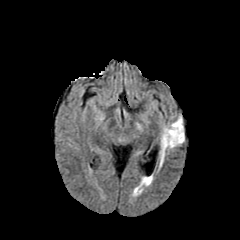
FLAIR MRI.
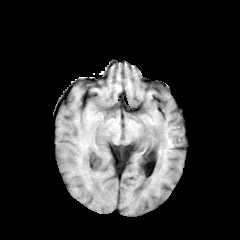
T1-weighted magnetic resonance.
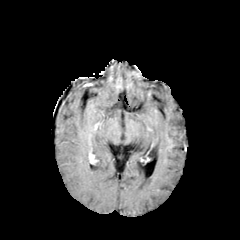
Post-contrast T1-weighted magnetic resonance.
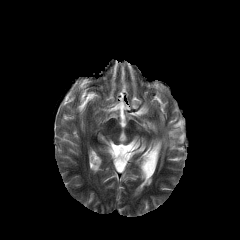
T2-weighted MRI.
Brain
{
  "edema": [
    "142, 177, 151, 186",
    "160, 116, 184, 164"
  ]
}